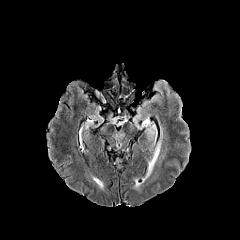
FLAIR MR image.
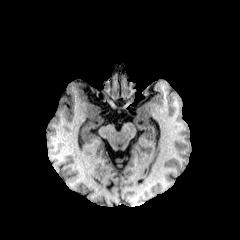
T1-weighted MR image.
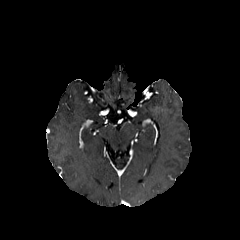
Post-contrast T1-weighted MR image of the same slice.
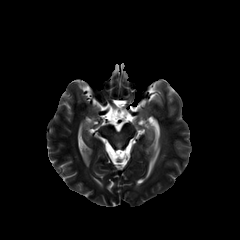
T2-weighted MR image of the same slice.
240x240
<segmentation>
  <edema>146 139 160 176, 140 122 155 139</edema>
</segmentation>